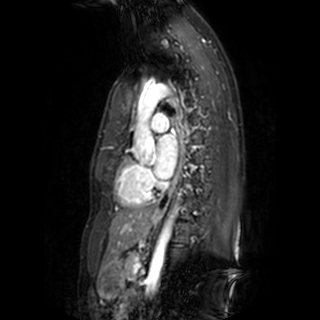 Heart. MR image.
left atrium: 154,134,177,179